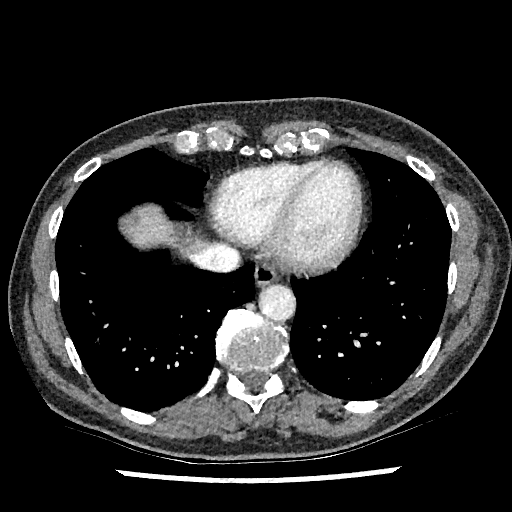
Abdomen | CT scan slice
Annotated regions:
• liver: {"x1": 122, "y1": 205, "x2": 205, "y2": 255}